Brain
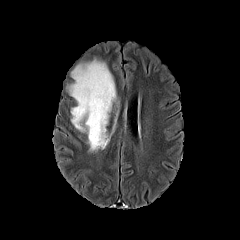
FLAIR magnetic resonance.
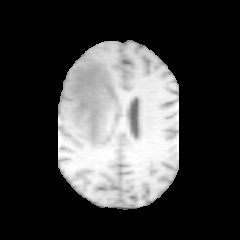
T1-weighted MR.
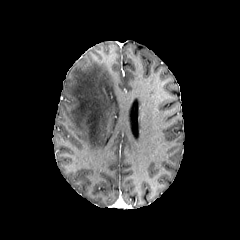
Post-contrast T1-weighted MR.
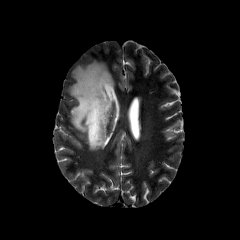
T2-weighted magnetic resonance of the same slice.
edema:
  - x1=67, y1=60, x2=116, y2=152